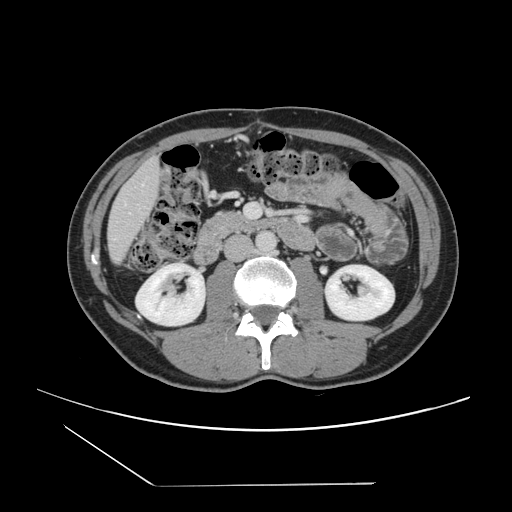 Computed tomography, 512x512
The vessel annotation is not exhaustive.
The hepatic vessel is bounded by (left=111, top=238, right=115, bottom=239).